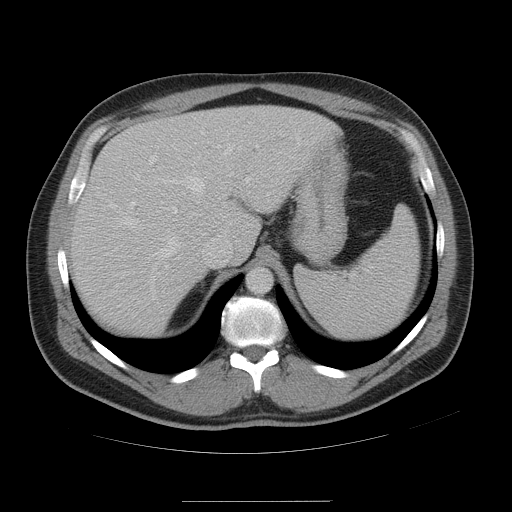 Abdomen. CT scan slice.

spleen:
  - 296,208,419,338